CT image | Slice index 404 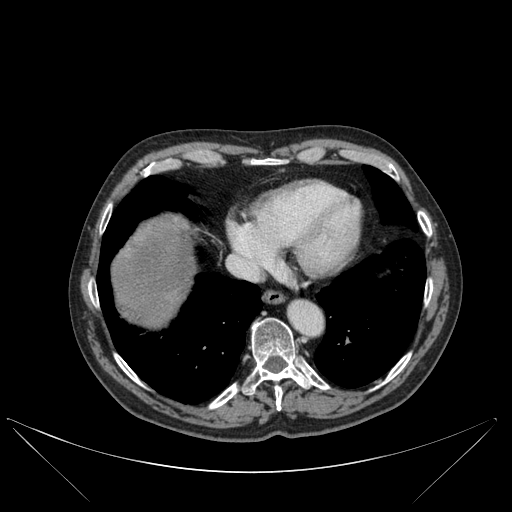

The liver is at {"x1": 112, "y1": 220, "x2": 194, "y2": 328}. 11 bone regions are bounded by {"x1": 209, "y1": 384, "x2": 237, "y2": 408}, {"x1": 384, "y1": 353, "x2": 410, "y2": 382}, {"x1": 114, "y1": 354, "x2": 141, "y2": 384}, {"x1": 424, "y1": 280, "x2": 432, "y2": 304}, {"x1": 100, "y1": 205, "x2": 111, "y2": 232}, {"x1": 384, "y1": 162, "x2": 393, "y2": 173}, {"x1": 88, "y1": 284, "x2": 98, "y2": 305}, {"x1": 143, "y1": 163, "x2": 154, "y2": 176}, {"x1": 418, "y1": 211, "x2": 431, "y2": 235}, {"x1": 250, "y1": 159, "x2": 282, "y2": 164}, {"x1": 242, "y1": 318, "x2": 328, "y2": 409}. 3 lung regions are located at {"x1": 314, "y1": 239, "x2": 426, "y2": 387}, {"x1": 363, "y1": 165, "x2": 417, "y2": 231}, {"x1": 96, "y1": 175, "x2": 262, "y2": 403}.